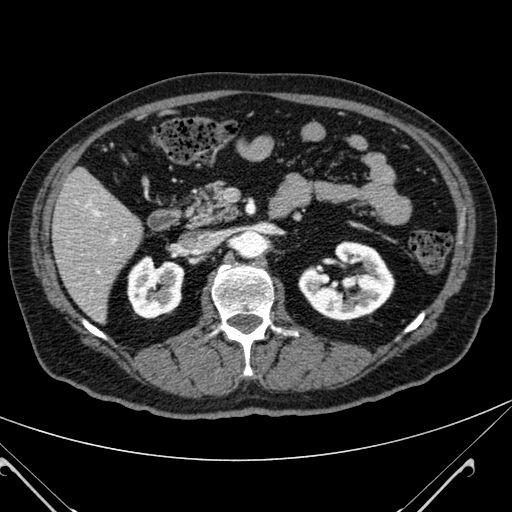

CT scan slice

Liver: <box>51,173,139,320</box>.
Kidney: <box>300,243,393,319</box>, <box>128,258,182,317</box>.